CT; Slice 455/677 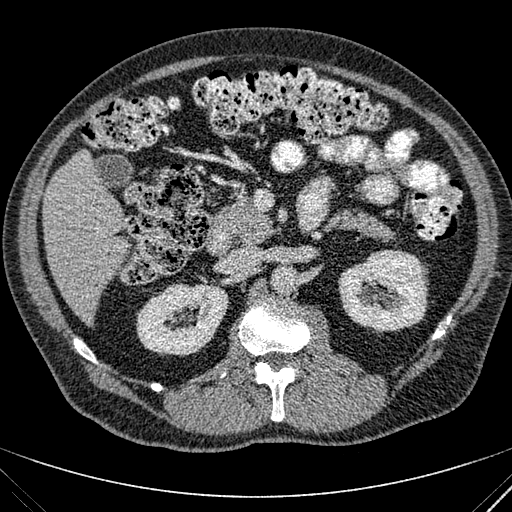 The liver is bounded by <box>43,152,129,323</box>. 2 kidney regions are bounded by <box>339,250,426,331</box>, <box>137,280,227,354</box>.